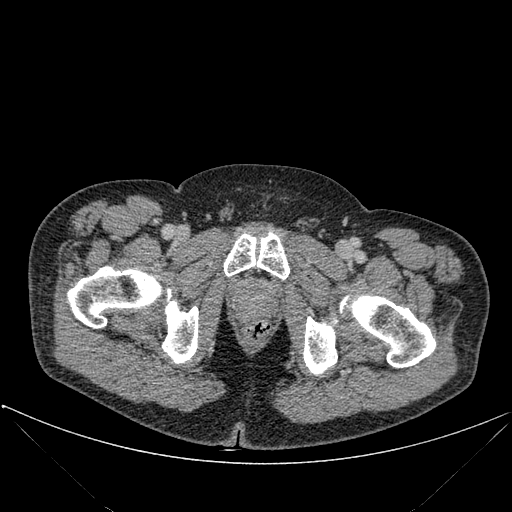

CT slice

Bone at {"x1": 303, "y1": 316, "x2": 337, "y2": 374}, {"x1": 67, "y1": 266, "x2": 161, "y2": 328}, {"x1": 340, "y1": 296, "x2": 348, "y2": 312}, {"x1": 224, "y1": 232, "x2": 289, "y2": 279}, {"x1": 349, "y1": 296, "x2": 435, "y2": 367}, {"x1": 162, "y1": 288, "x2": 198, "y2": 363}.